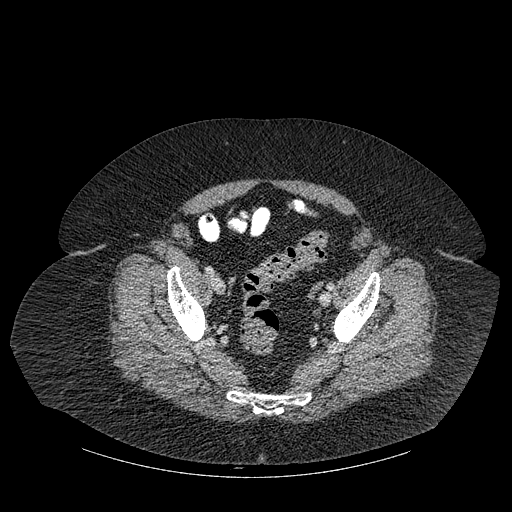

CT scan slice
3 bone regions are bounded by 227:391:311:414, 167:266:205:340, 334:272:379:342.